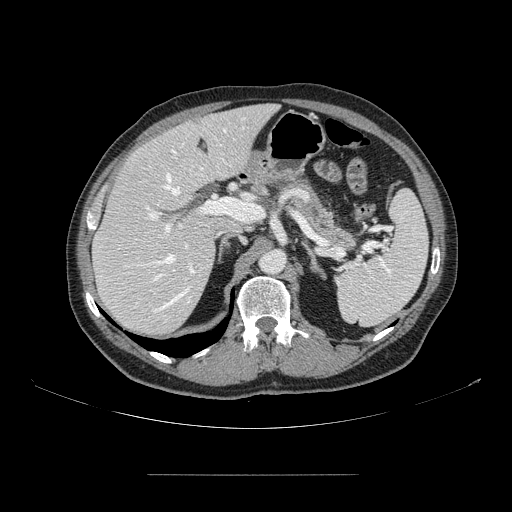

Image size 512x512, CT
Annotated regions:
* pancreas: box(278, 179, 358, 251)